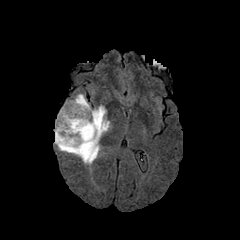
FLAIR MR.
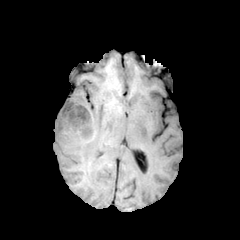
T1-weighted MR image.
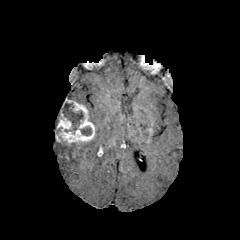
Post-contrast T1-weighted MRI.
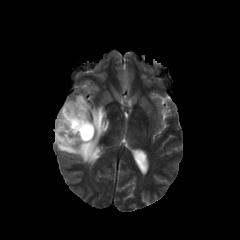
T2-weighted MR of the same slice.
Edema: <bbox>54, 93, 110, 165</bbox>.
Non-enhancing tumor core: <bbox>57, 127, 67, 142</bbox>, <bbox>61, 103, 92, 136</bbox>.
Enhancing tumor: <bbox>56, 100, 94, 142</bbox>.